Abdomen. CT. 512x512 px.
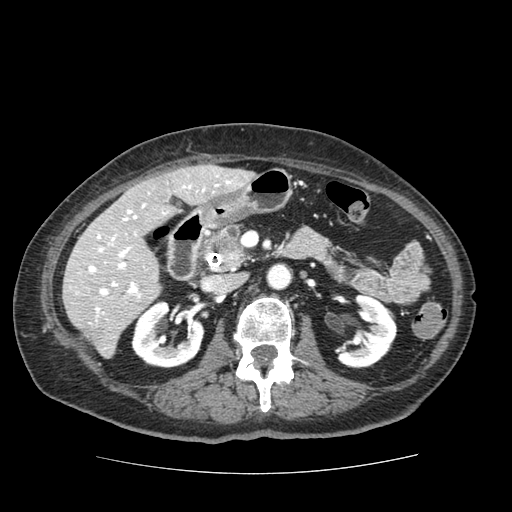 Pancreatic tumor: (213,237,237,252).
Pancreas: (207,226,246,269).